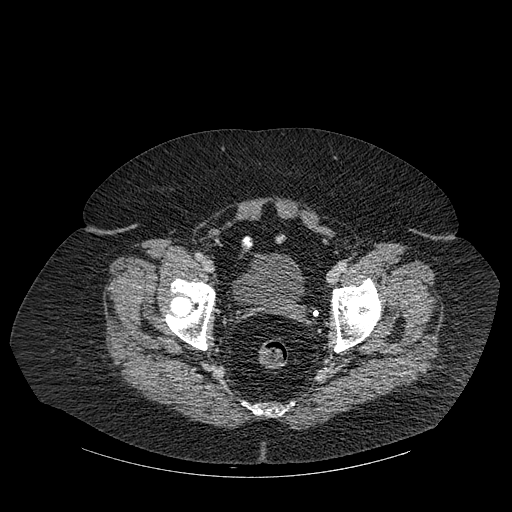 Computed tomography.

{
  "urinary_bladder": [
    "233:253:304:317"
  ],
  "bone": [
    "165:278:215:350",
    "242:402:286:415",
    "332:278:380:352"
  ]
}